512x512 px. CT scan slice. Liver.

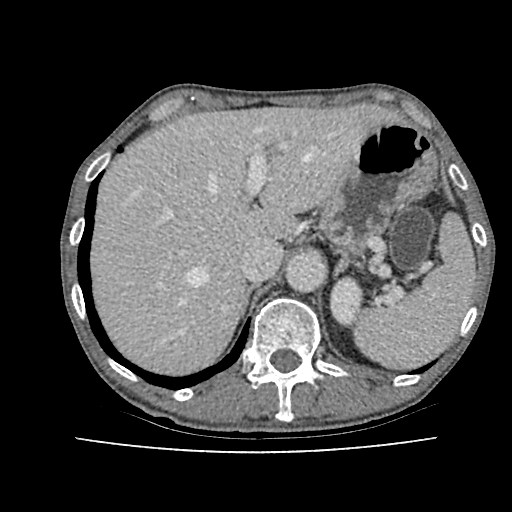

Annotated regions:
- kidney: (331,281,359,322)
- liver: (90,105,391,375)